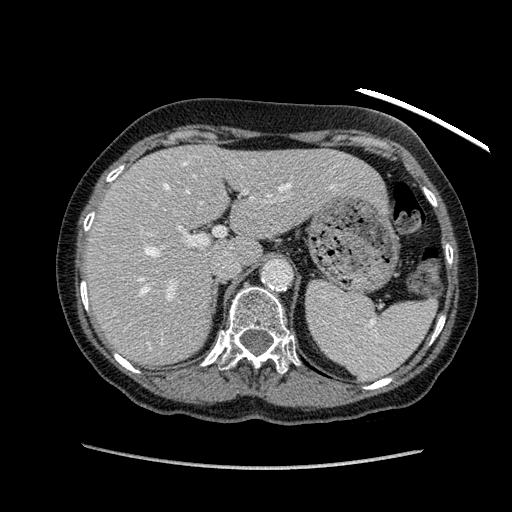

CT slice | Abdomen

Liver = box(84, 145, 381, 364).